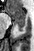

MRI slice, 34x51 px
The anterior hippocampus is at (9,7,25,19). The posterior hippocampus appears at (15,20,25,30).